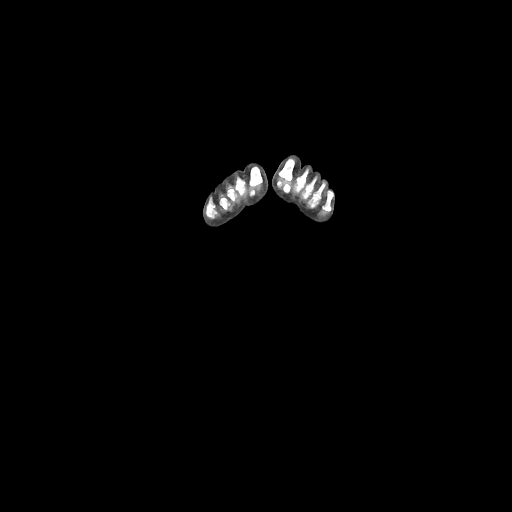 CT slice

6 bone regions appear at [277, 159, 294, 192], [323, 191, 333, 212], [220, 177, 245, 209], [295, 169, 325, 206], [206, 198, 215, 217], [250, 167, 262, 195].